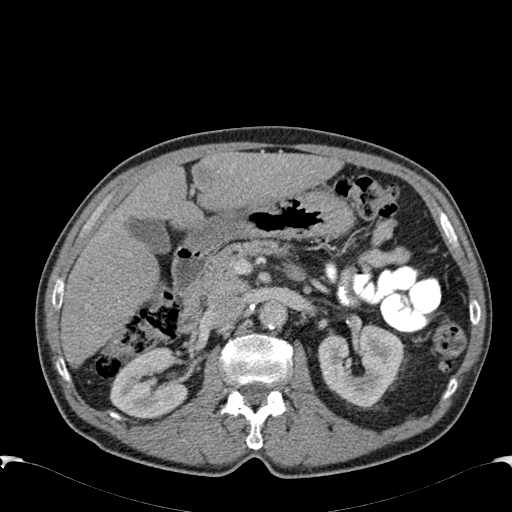
Abdomen, Computed tomography, Image size 512x512

2 kidney regions are located at 319,325,402,406; 111,348,187,417. 2 liver regions are bounded by 61,165,201,367; 191,153,341,211. The focal liver lesion appears at 196,166,213,184.